Liver. CT image. Image width 410 mm. Slice index 71. 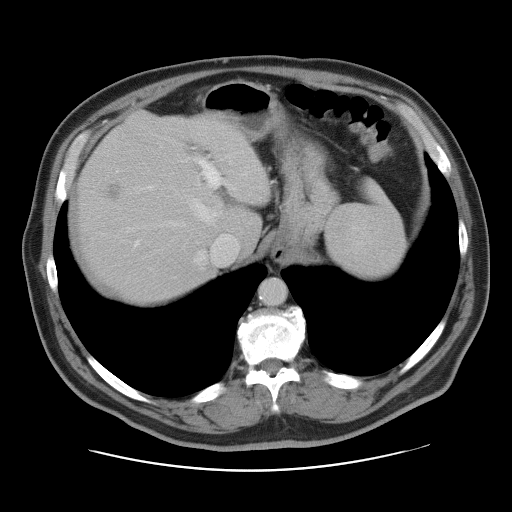
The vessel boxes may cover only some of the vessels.
{
  "hepatic_vessel": [
    "[198, 156, 221, 187]",
    "[210, 234, 238, 265]",
    "[198, 251, 206, 263]",
    "[224, 183, 234, 189]",
    "[147, 185, 153, 189]",
    "[134, 241, 138, 245]",
    "[190, 199, 217, 222]"
  ],
  "liver_tumor": [
    "[101, 180, 129, 203]"
  ]
}